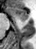

MR image | 36x49 px | Medial temporal lobe
{
  "posterior_hippocampus": [
    "21, 21, 25, 21"
  ],
  "anterior_hippocampus": [
    "7, 7, 28, 20"
  ]
}